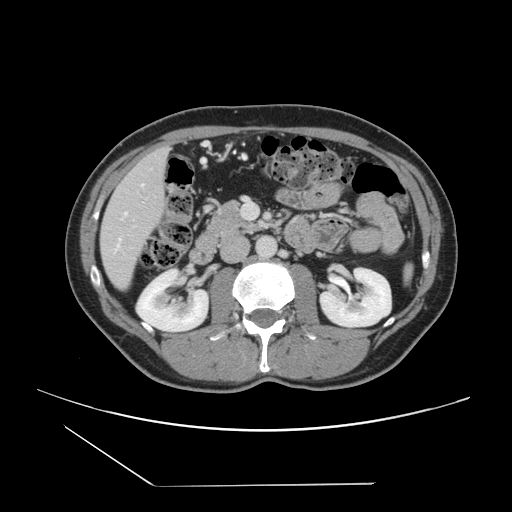
Abdomen; CT image
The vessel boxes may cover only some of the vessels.
2 hepatic vessel regions are located at 112 249 114 251, 119 245 121 250.